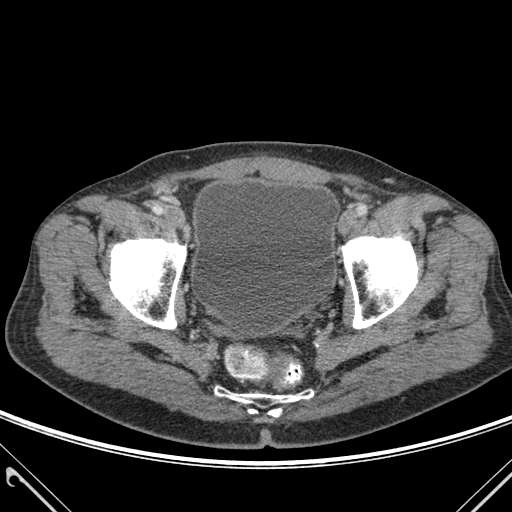 512x512; CT scan slice
urinary bladder: 193,182,338,320 | bone: 342,236,417,328; 215,387,313,402; 268,408,281,416; 109,239,186,329